Image size 512x512, CT slice, Slice 379 of 547 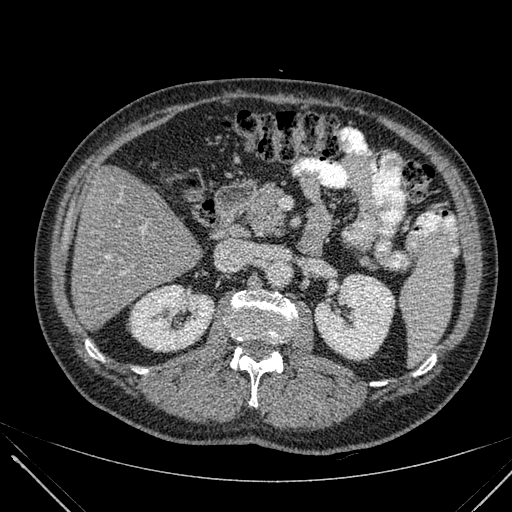

The liver lies within [71, 166, 203, 326]. 2 kidney regions are bounded by [315, 275, 394, 358], [131, 285, 213, 351].